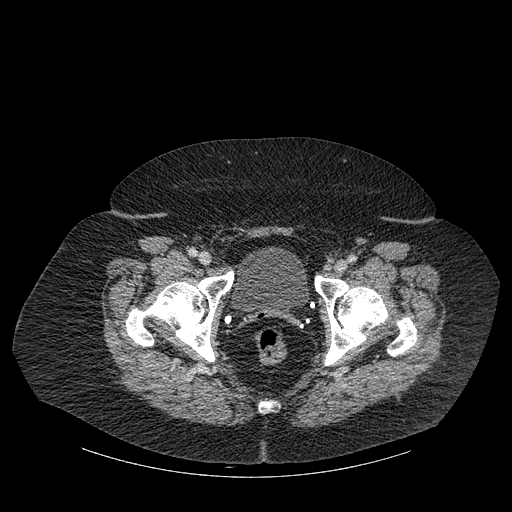 CT. Image size 512x512.

Urinary bladder: 231, 246, 309, 322.
Bone: 259, 401, 275, 412; 126, 271, 233, 361; 315, 276, 387, 365; 387, 318, 416, 356.